CT slice, Abdomen

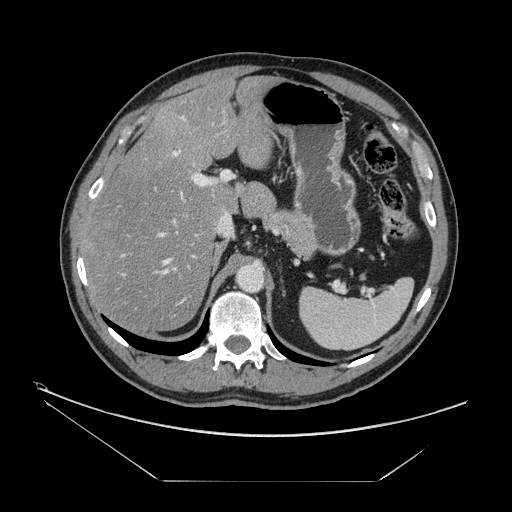

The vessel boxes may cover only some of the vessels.
7 hepatic vessel regions are located at {"x1": 181, "y1": 193, "x2": 182, "y2": 196}, {"x1": 173, "y1": 150, "x2": 179, "y2": 155}, {"x1": 193, "y1": 174, "x2": 196, "y2": 181}, {"x1": 182, "y1": 117, "x2": 183, "y2": 118}, {"x1": 160, "y1": 234, "x2": 163, "y2": 235}, {"x1": 163, "y1": 271, "x2": 166, "y2": 272}, {"x1": 164, "y1": 259, "x2": 169, "y2": 262}.